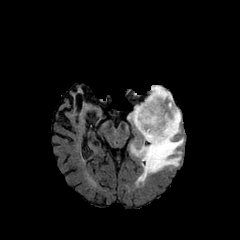
FLAIR MR image.
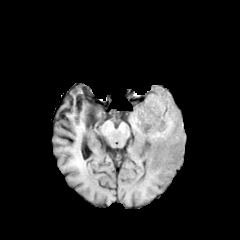
Same slice, T1-weighted MR.
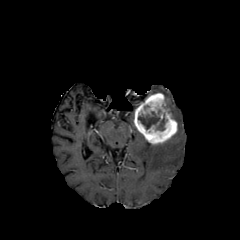
Post-contrast T1-weighted magnetic resonance.
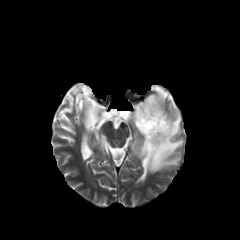
T2-weighted MR.
Image size 240x240. Head.
Annotated regions:
• enhancing tumor: x1=134 y1=92 x2=178 y2=146
• non-enhancing tumor core: x1=138 y1=115 x2=159 y2=129
• edema: x1=127 y1=112 x2=133 y2=123, x1=130 y1=85 x2=184 y2=185